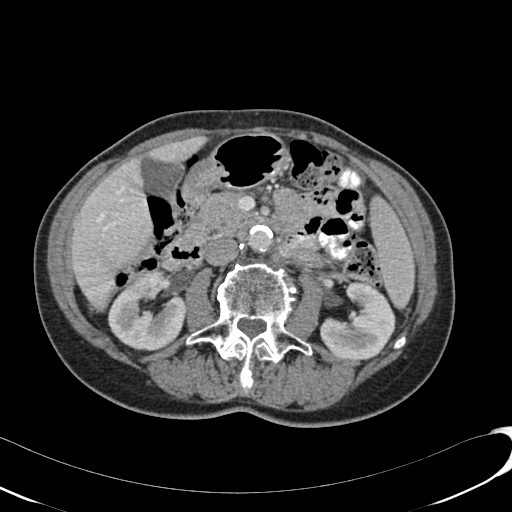
CT slice.
Annotated regions:
* kidney: rect(109, 270, 185, 349); rect(321, 283, 394, 359)
* liver: rect(150, 136, 205, 162); rect(72, 157, 150, 305)